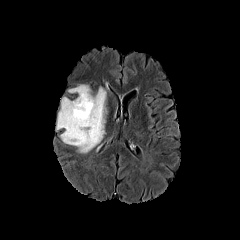
FLAIR MRI.
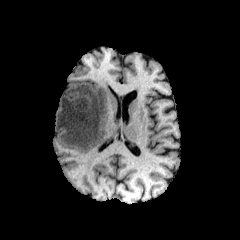
T1-weighted magnetic resonance.
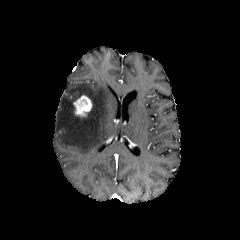
Post-contrast T1-weighted magnetic resonance.
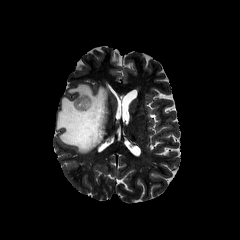
T2-weighted MRI.
Head
- edema: [55, 83, 108, 153]
- enhancing tumor: [73, 95, 92, 116]